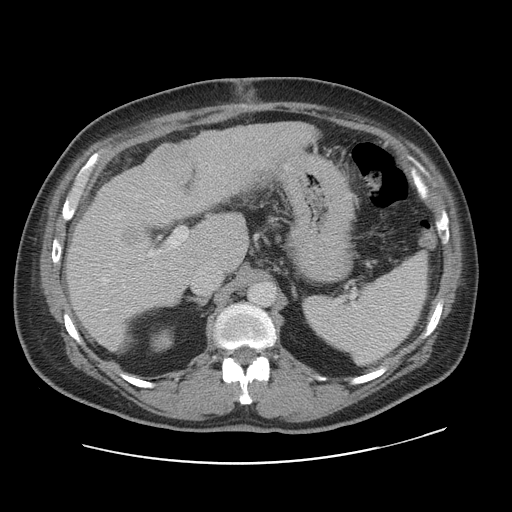

CT
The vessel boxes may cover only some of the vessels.
15 hepatic vessel regions are bounded by (153, 263, 157, 266), (148, 251, 154, 257), (121, 275, 124, 287), (136, 273, 139, 276), (100, 277, 109, 284), (214, 254, 216, 256), (121, 263, 125, 266), (153, 274, 155, 276), (168, 226, 188, 249), (151, 209, 152, 212), (157, 250, 161, 253), (139, 256, 143, 259), (152, 214, 154, 216), (144, 264, 146, 268), (199, 181, 202, 189).